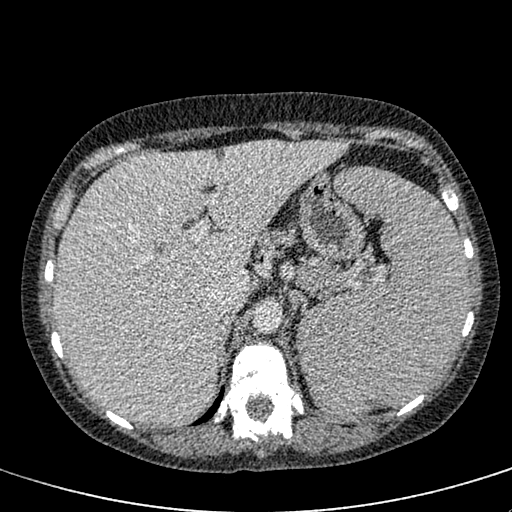

CT image, 512x512, Liver

The liver is at <box>54,141,348,423</box>.